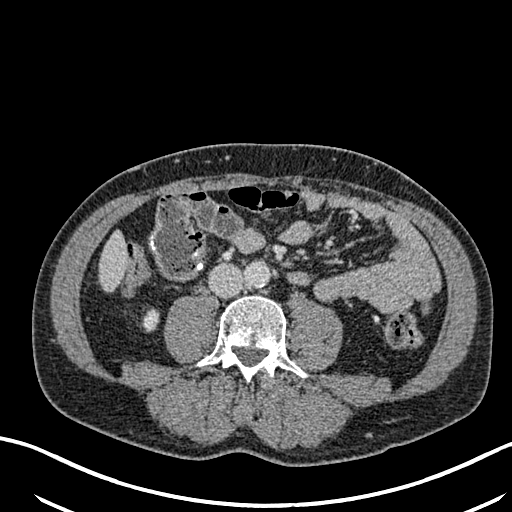

CT.

liver: (100,232,125,289) | kidney: (144,311,157,329)